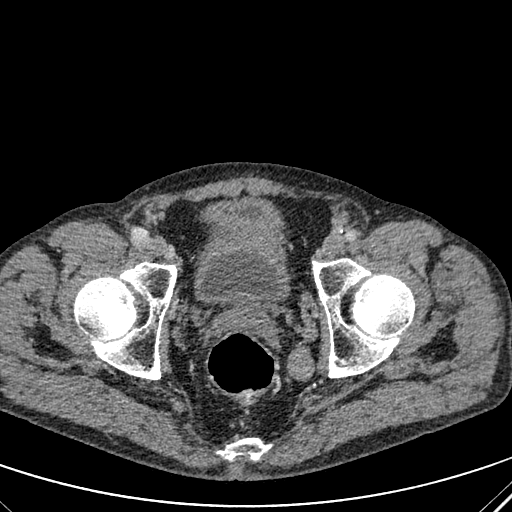

CT image

Annotated regions:
- urinary bladder: {"x1": 238, "y1": 208, "x2": 264, "y2": 223}, {"x1": 200, "y1": 246, "x2": 282, "y2": 299}